240x240 | Slice index 109
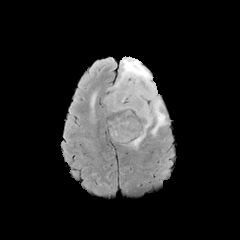
FLAIR magnetic resonance.
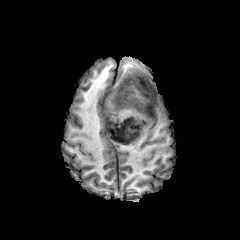
Same slice, T1-weighted MRI.
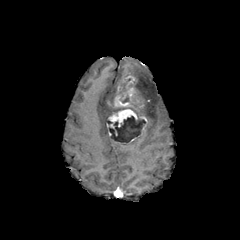
Post-contrast T1-weighted MR image.
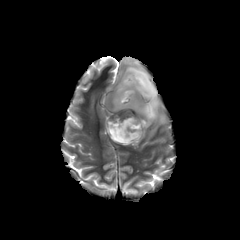
T2-weighted MR image.
The non-enhancing tumor core lies within (107, 77, 146, 144). 2 edema regions appear at (114, 56, 166, 134), (128, 131, 145, 145). 3 enhancing tumor regions are bounded by (108, 109, 137, 126), (122, 87, 135, 101), (114, 95, 133, 106).